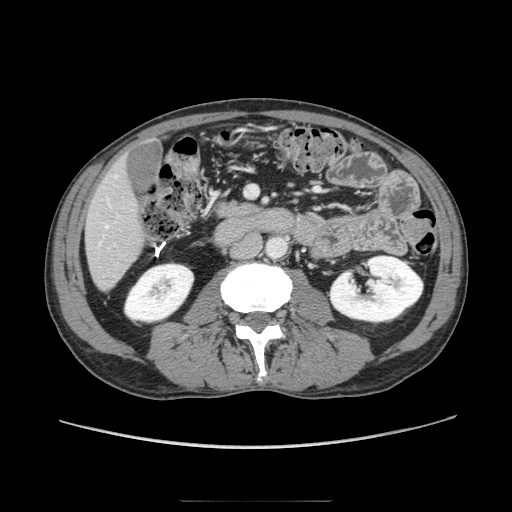

CT slice.

pancreas: l=218, t=202, r=258, b=217